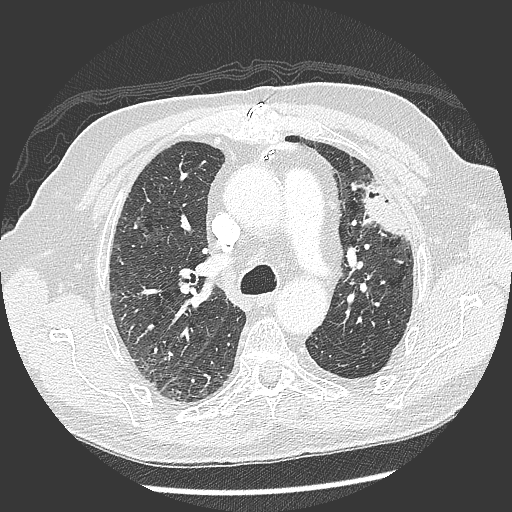

Computed tomography

Lung tumor: box=[363, 178, 408, 241].